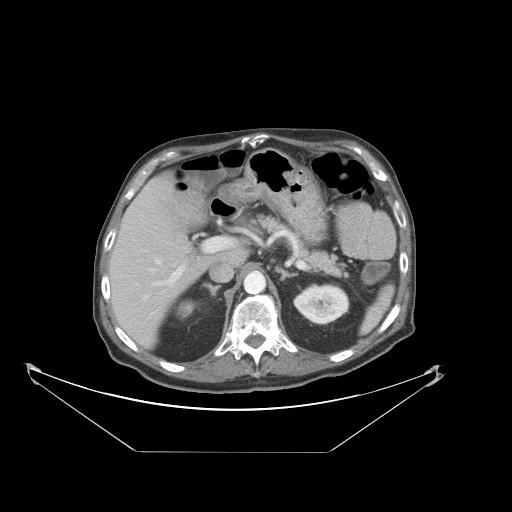

Liver; Computed tomography

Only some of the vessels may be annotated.
9 hepatic vessel regions are located at 150, 268, 154, 271; 203, 238, 234, 253; 144, 295, 147, 300; 156, 259, 161, 264; 162, 272, 163, 273; 155, 267, 184, 286; 185, 251, 188, 253; 151, 307, 162, 315; 218, 220, 220, 223.